Brain, Slice 111 of 155, 240x240 px
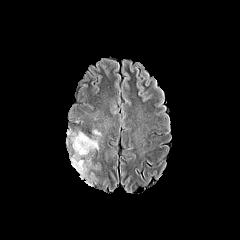
FLAIR MRI.
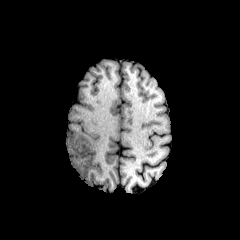
Same slice, T1-weighted MR.
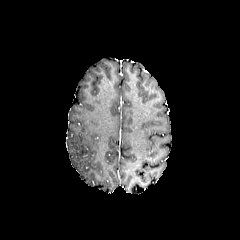
Post-contrast T1-weighted MR of the same slice.
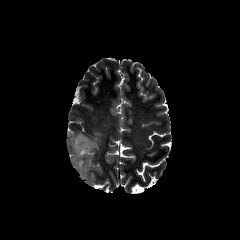
Same slice, T2-weighted MR image.
{
  "edema": [
    "(x1=67, y1=130, x2=99, y2=179)"
  ]
}